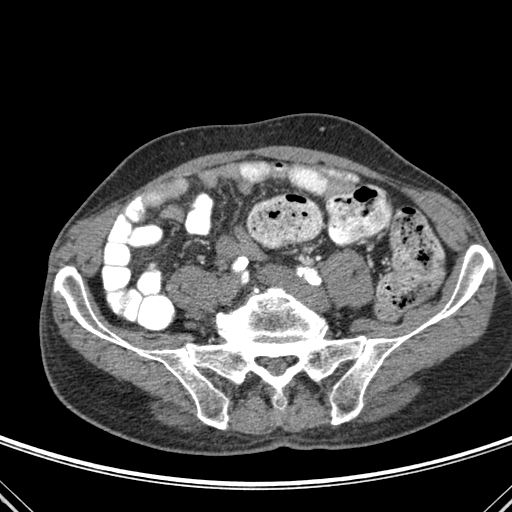

CT slice

{"bone": ["x1=54, y1=244, x2=492, y2=429"]}